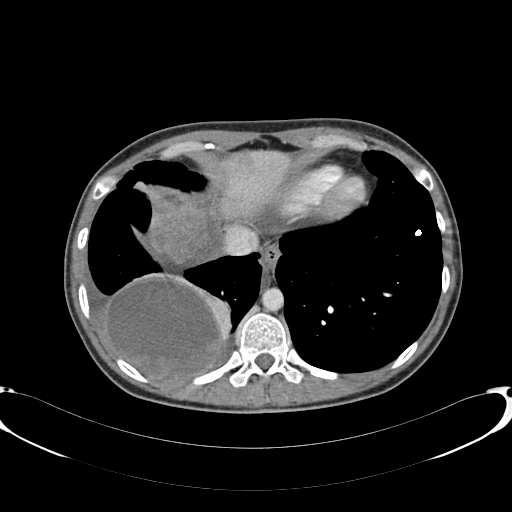
Computed tomography, Abdomen, Image size 512x512
liver: x1=220 y1=151 x2=291 y2=218 | hepatic lesion: x1=238 y1=155 x2=252 y2=166